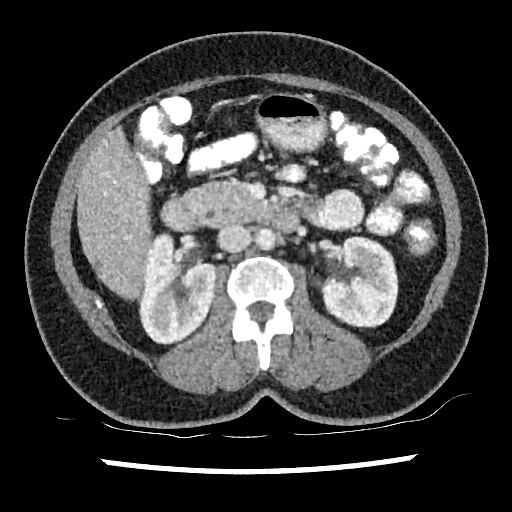
CT image. Image size 512x512.
kidney:
  - bbox=[318, 237, 397, 326]
  - bbox=[141, 235, 215, 342]
liver:
  - bbox=[77, 127, 151, 296]